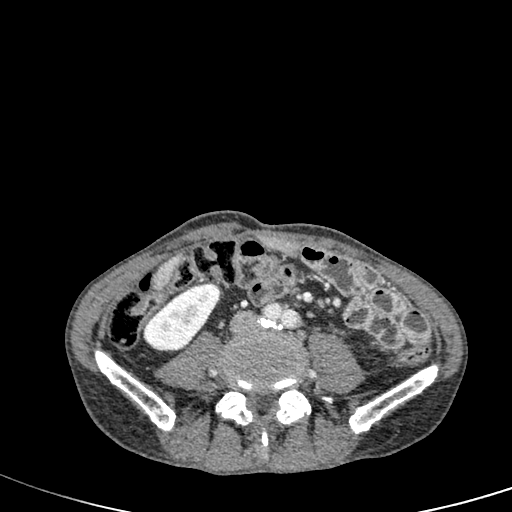

CT scan slice
kidney: (x1=144, y1=284, x2=219, y2=349) | liver: (x1=155, y1=257, x2=179, y2=287)